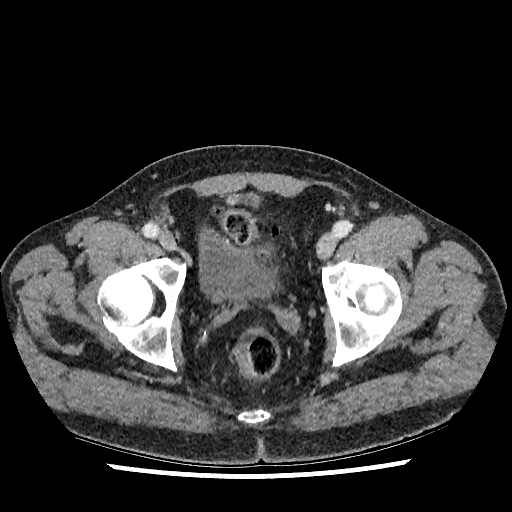
CT
Urinary bladder at 199:228:280:308.